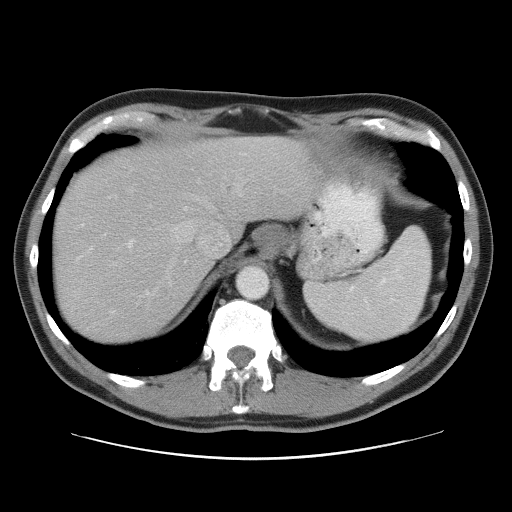
CT slice; Liver

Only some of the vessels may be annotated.
* hepatic vessel: <box>81,224,83,226</box>, <box>88,248,91,250</box>, <box>235,175,244,195</box>, <box>201,241,204,243</box>, <box>146,292,152,294</box>, <box>183,206,192,209</box>, <box>126,240,133,247</box>, <box>195,197,213,209</box>, <box>232,171,236,172</box>, <box>172,222,192,241</box>